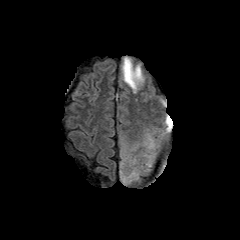
FLAIR MR image.
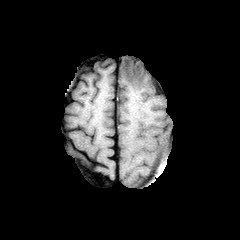
T1-weighted magnetic resonance of the same slice.
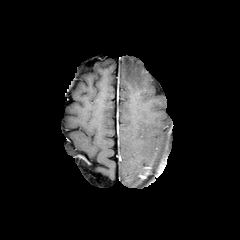
Post-contrast T1-weighted MR image.
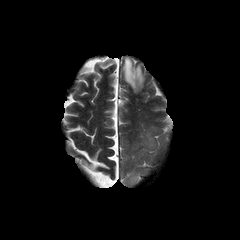
Same slice, T2-weighted magnetic resonance.
Brain
Edema: bounding box (121, 57, 144, 90).